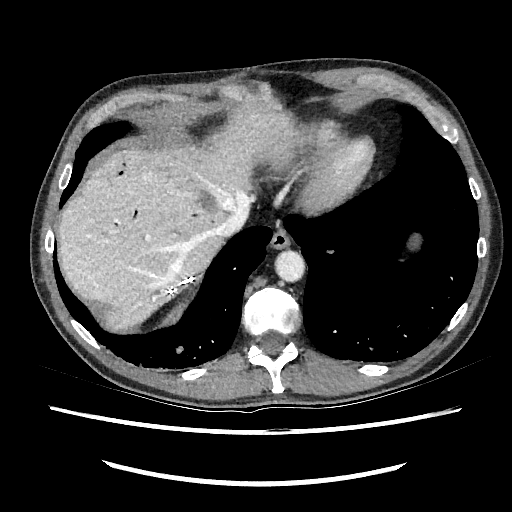 CT scan slice; 512x512
Liver at l=59, t=89, r=306, b=329.
Hepatic lesion at l=201, t=190, r=217, b=211.